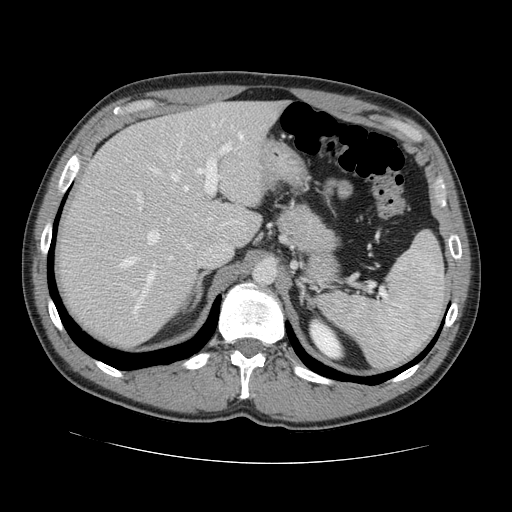

Abdomen. CT scan slice.
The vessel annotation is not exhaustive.
{"partial": true, "hepatic_vessel": {"n_total": 29, "boxes": ["box(177, 152, 179, 158)", "box(184, 186, 187, 190)", "box(132, 290, 136, 295)", "box(147, 231, 158, 243)", "box(131, 270, 153, 314)", "box(133, 191, 141, 203)", "box(121, 257, 138, 267)", "box(196, 153, 218, 193)", "box(237, 133, 242, 139)", "box(177, 134, 185, 148)", "box(122, 286, 129, 289)", "box(172, 170, 178, 180)", "box(161, 154, 164, 158)", "box(219, 140, 236, 153)", "box(150, 168, 159, 173)"]}}